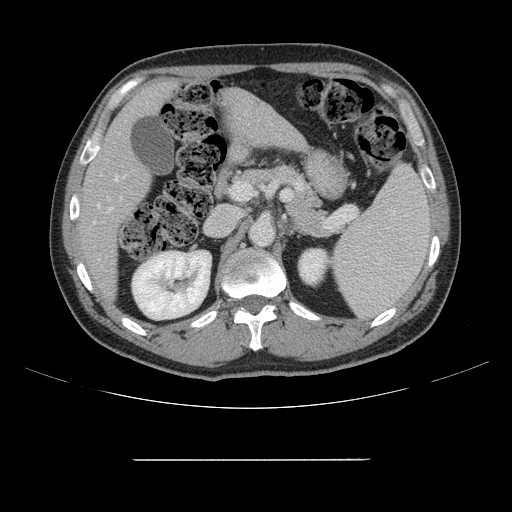 CT scan slice
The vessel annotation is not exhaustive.
{
  "hepatic_vessel": [
    {"x1": 98, "y1": 204, "x2": 99, "y2": 206},
    {"x1": 107, "y1": 208, "x2": 111, "y2": 212},
    {"x1": 115, "y1": 175, "x2": 117, "y2": 180}
  ]
}